CT image | Field of view 411x411 mm

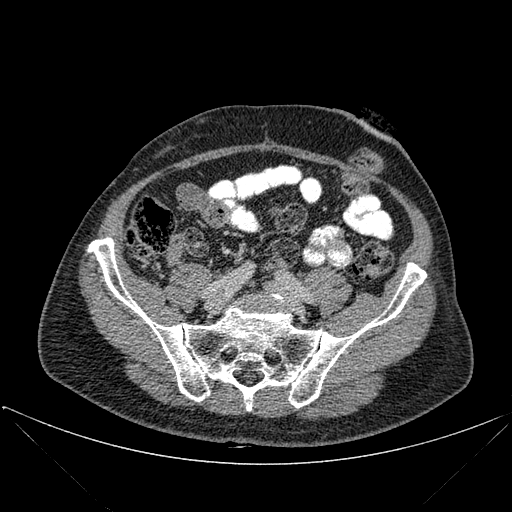
* bone: 88, 238, 426, 410